Liver, CT scan slice, Field of view 358 mm wide, 0.70 mm slice spacing
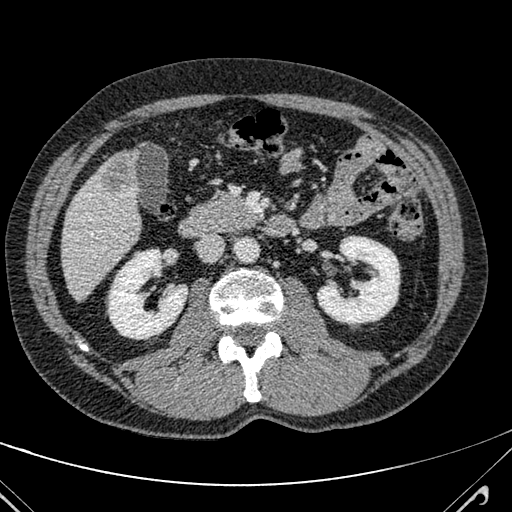

Liver lesion: 105,156,130,189.
Liver: 62,152,138,299.